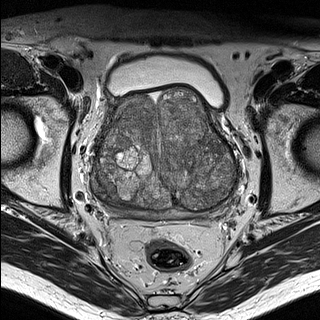
T2-weighted magnetic resonance.
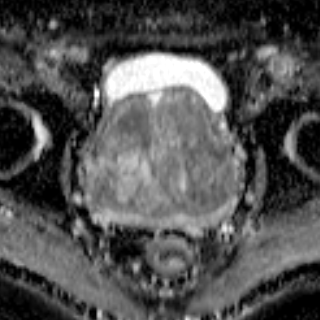
ADC MRI.
prostate_peripheral_zone:
  - [101,198,230,220]
prostate_transition_zone:
  - [93,88,234,209]